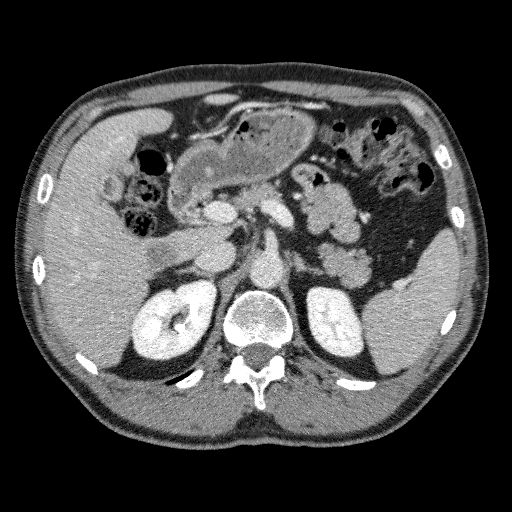 CT scan slice
Focal liver lesion: {"x1": 109, "y1": 150, "x2": 133, "y2": 173}, {"x1": 133, "y1": 128, "x2": 144, "y2": 137}, {"x1": 143, "y1": 240, "x2": 179, "y2": 273}.
Kidney: {"x1": 307, "y1": 287, "x2": 362, "y2": 355}, {"x1": 132, "y1": 281, "x2": 215, "y2": 358}.
Liver: {"x1": 205, "y1": 94, "x2": 237, "y2": 104}, {"x1": 42, "y1": 108, "x2": 232, "y2": 366}.